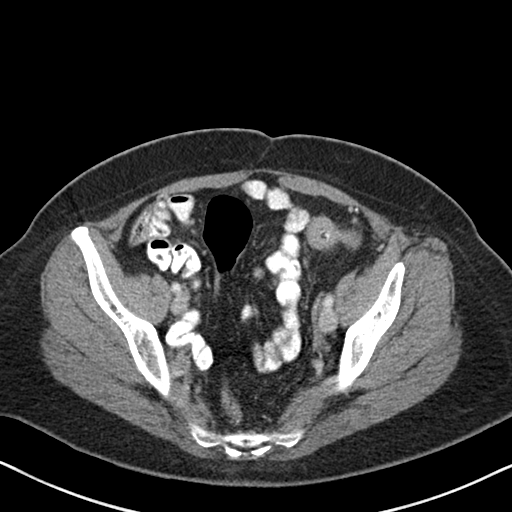
CT image
colon_tumor:
  - <bbox>341, 233, 357, 247</bbox>
  - <bbox>306, 218, 337, 248</bbox>